Field of view 400 mm wide, 1.37 mm slice spacing; MRI slice; 320x320 px; Heart 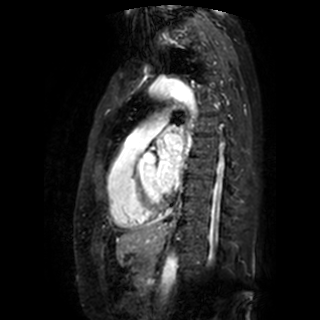

- left atrium: (left=156, top=133, right=182, bottom=192)